FLAIR MR.
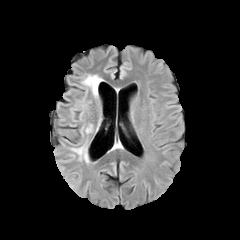
T1-weighted MR image.
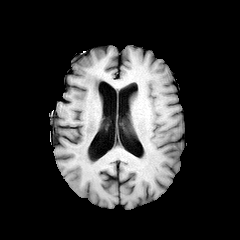
Post-contrast T1-weighted magnetic resonance.
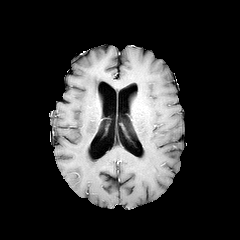
T2-weighted magnetic resonance.
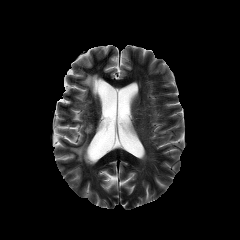
Image size 240x240; Head
2 edema regions are located at 73,73,103,119; 71,123,92,162.